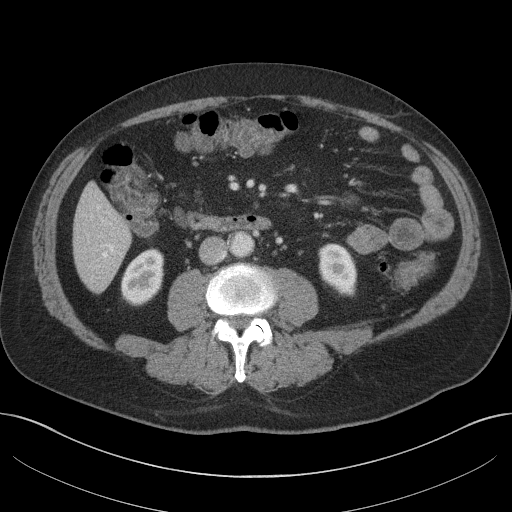 CT
Annotated regions:
• kidney: box(320, 245, 355, 292); box(122, 250, 162, 302)
• liver: box(73, 184, 130, 291)